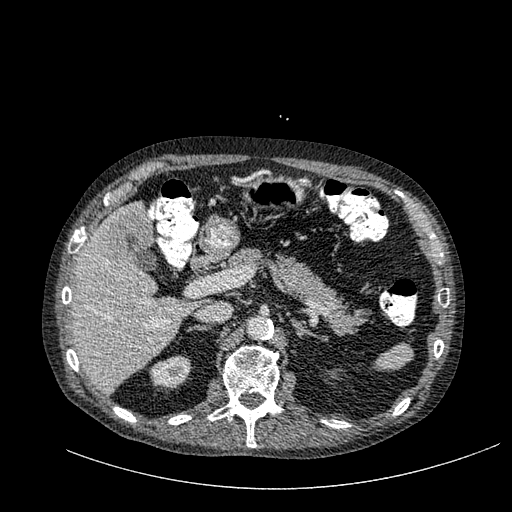
CT slice

The kidney is bounded by rect(149, 355, 191, 387). 2 liver regions are bounded by rect(72, 202, 206, 392); rect(125, 231, 143, 244). The liver lesion lies within rect(106, 209, 151, 264).